FLAIR MR.
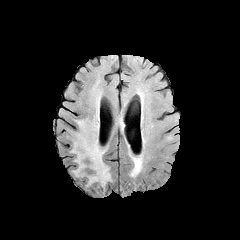
T1-weighted MR image.
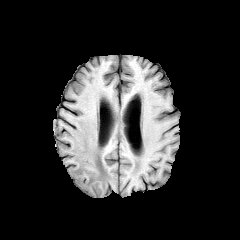
Post-contrast T1-weighted MR image.
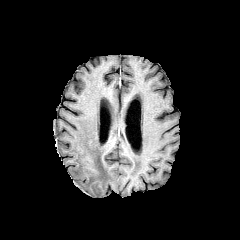
T2-weighted magnetic resonance.
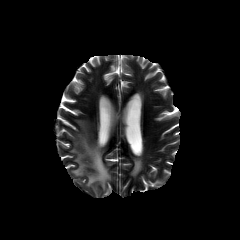
240x240 px
Edema at (left=130, top=154, right=143, bottom=177), (left=72, top=118, right=111, bottom=188).